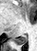

Image size 37x51; Hippocampus; MR
Posterior hippocampus = (13,35,26,44).